Slice 41 of 87; Computed tomography; Abdomen
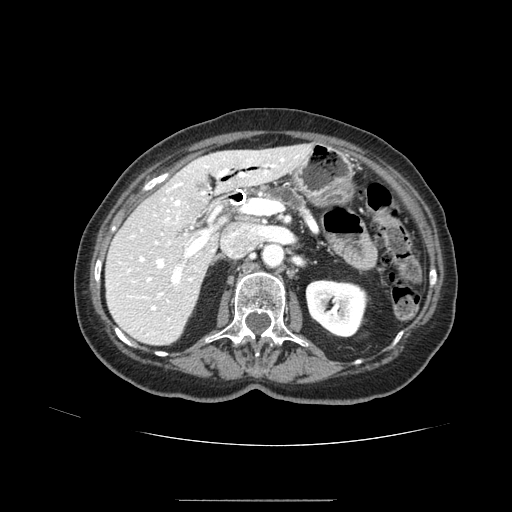 pancreas: 269, 188, 304, 210